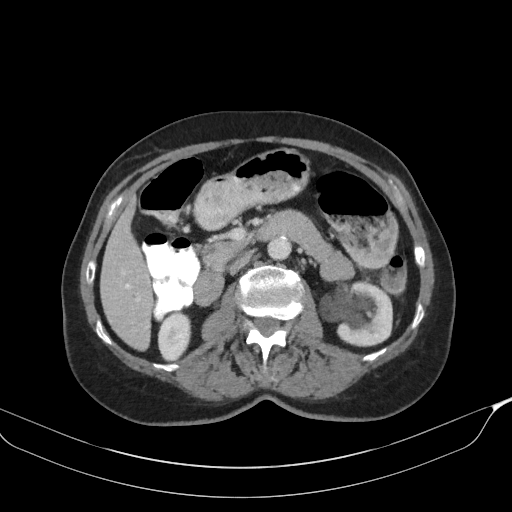

CT

The pancreas lies within rect(203, 241, 242, 271).